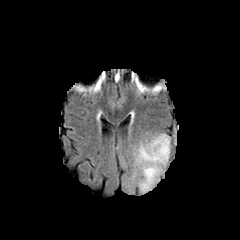
FLAIR magnetic resonance.
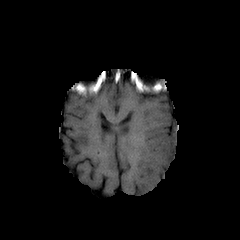
Same slice, T1-weighted MR image.
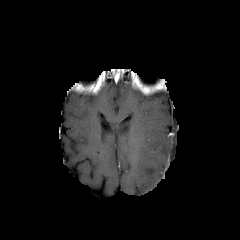
Post-contrast T1-weighted MR.
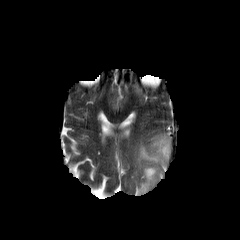
T2-weighted magnetic resonance of the same slice.
Head. 240x240 px.
The edema is located at (134, 133, 171, 193).